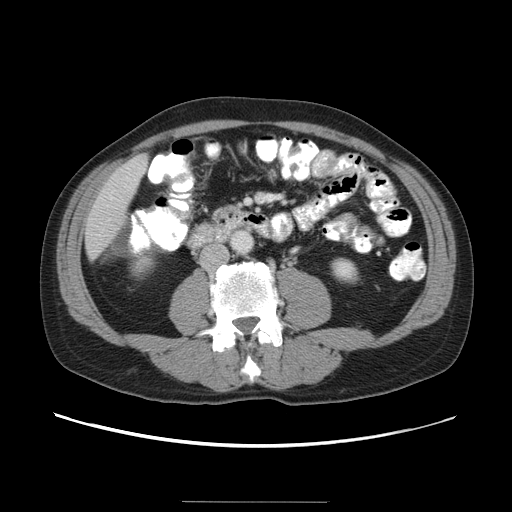 512x512 px | CT image
The colon tumor lies within left=113, top=220, right=131, bottom=253.